240x240 px
FLAIR MR image.
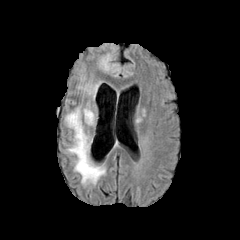
T1-weighted MRI.
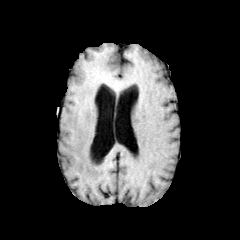
Post-contrast T1-weighted magnetic resonance.
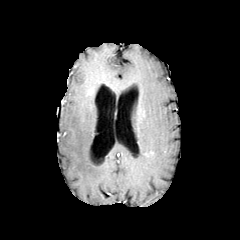
T2-weighted MR image.
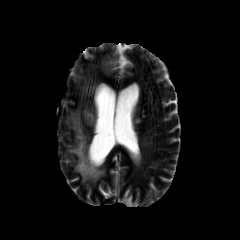
3 edema regions appear at <box>83,82,93,95</box>, <box>65,107,105,185</box>, <box>102,56,109,70</box>.